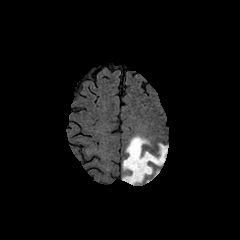
FLAIR MRI.
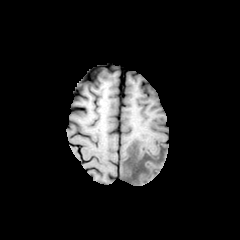
T1-weighted MR.
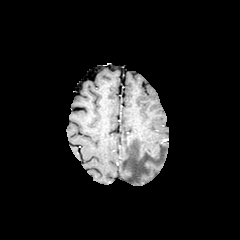
Same slice, post-contrast T1-weighted MRI.
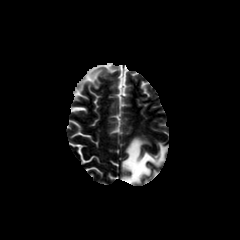
T2-weighted MR.
Head, Image size 240x240
Annotated regions:
• edema: (121, 136, 168, 184)